CT scan slice

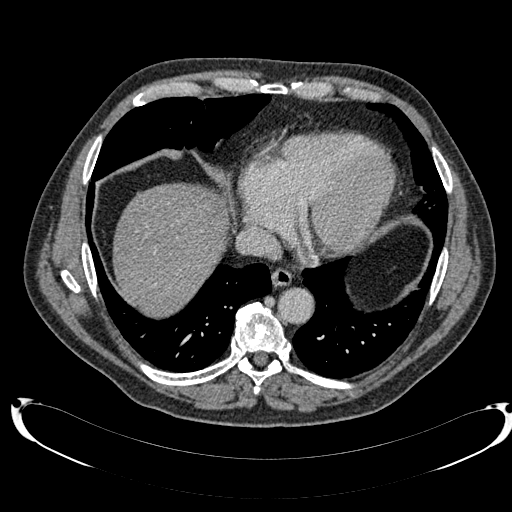

Annotated regions:
• liver: region(112, 183, 228, 316)